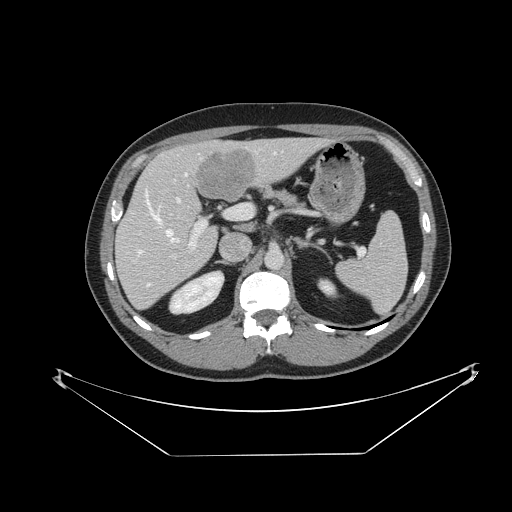
512x512 px; CT
Spleen — x1=337, y1=213, x2=406, y2=312.